Liver. Image width 497 mm. CT slice.
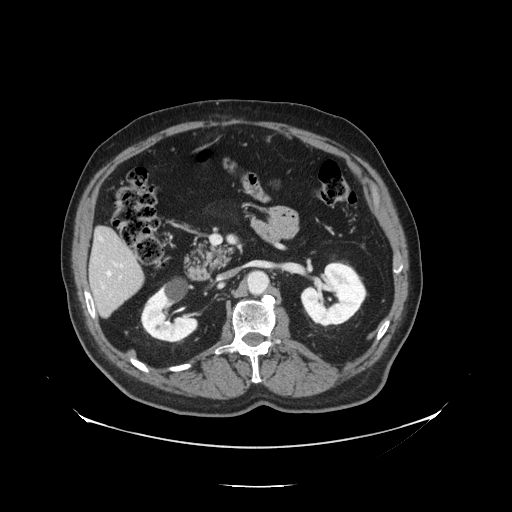 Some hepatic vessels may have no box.
4 hepatic vessel regions appear at (left=114, top=263, right=122, bottom=267), (left=99, top=237, right=102, bottom=240), (left=107, top=271, right=111, bottom=276), (left=102, top=286, right=104, bottom=288).